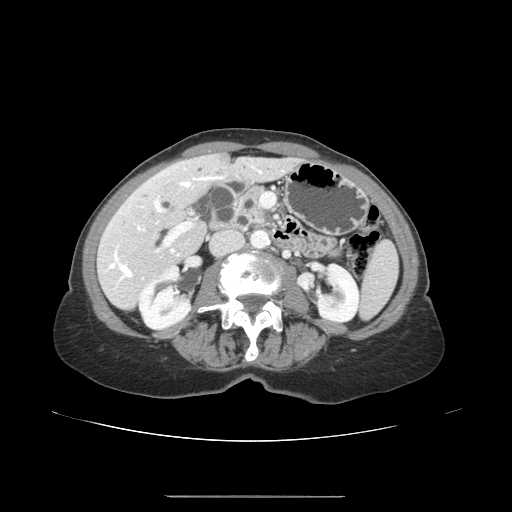
CT
Annotated regions:
- pancreas: x1=239, y1=187, x2=268, y2=223